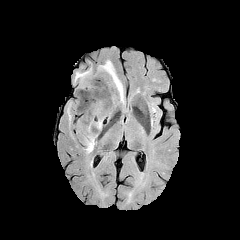
FLAIR MRI.
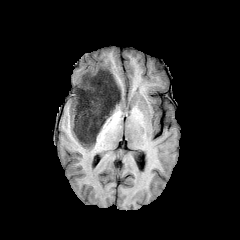
Same slice, T1-weighted MR image.
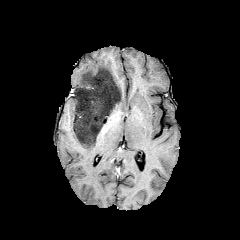
Post-contrast T1-weighted MRI of the same slice.
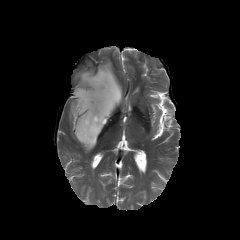
T2-weighted MRI.
Head.
Non-enhancing tumor core = region(75, 68, 121, 146).
Edema = region(94, 80, 103, 98); region(81, 142, 94, 153); region(75, 60, 124, 102).